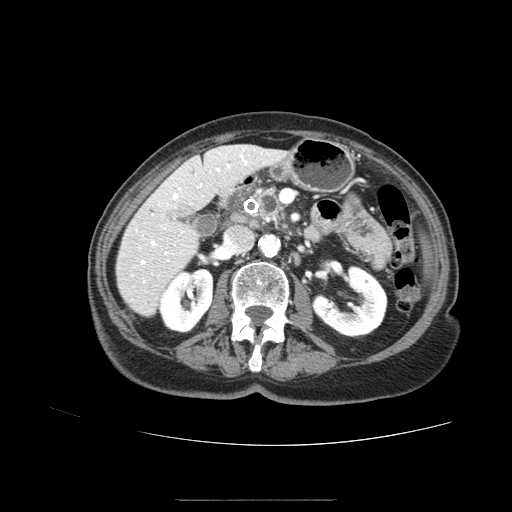

512x512 px, Computed tomography
pancreas:
  - (256, 188, 283, 217)